CT. Field of view 400 mm wide, 0.80 mm slice spacing.

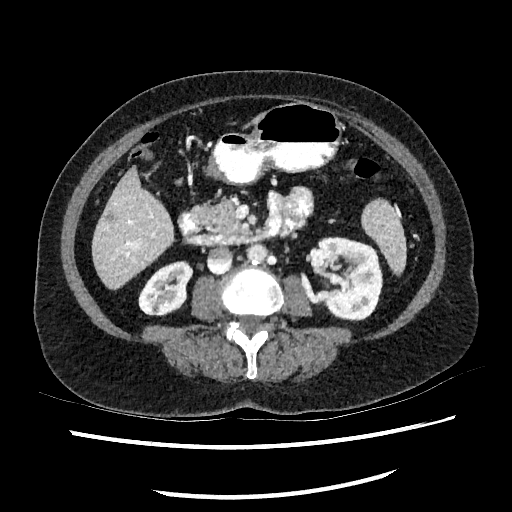

liver:
  - (92, 167, 171, 287)
kidney:
  - (311, 238, 381, 318)
  - (139, 262, 191, 314)
hepatic_lesion:
  - (105, 212, 114, 222)